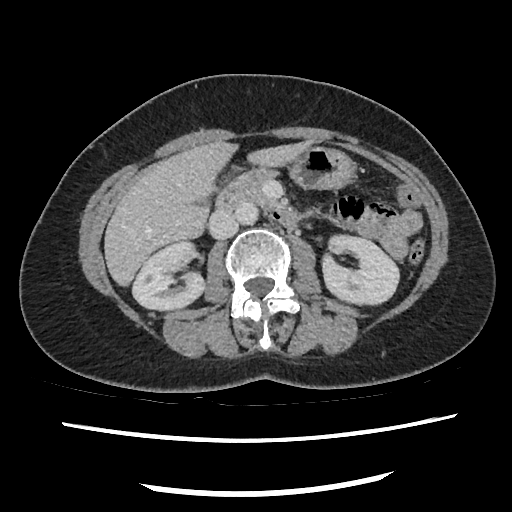

CT slice. Image size 512x512.
pancreas:
  - l=216, t=168, r=274, b=209